512x512 px | Field of view 500x500 mm | CT slice | Thorax
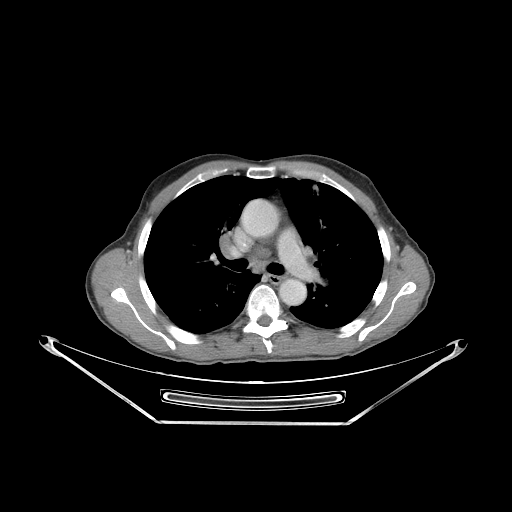

12 bone regions appear at (244,285,287,352), (138,220,150,254), (247,167,273,178), (139,278,155,312), (168,326,198,343), (176,184,190,195), (111,288,175,349), (373,281,386,305), (339,319,364,337), (336,185,352,198), (378,228,390,260), (359,282,415,340). The lung is bounded by (144,175,383,333).